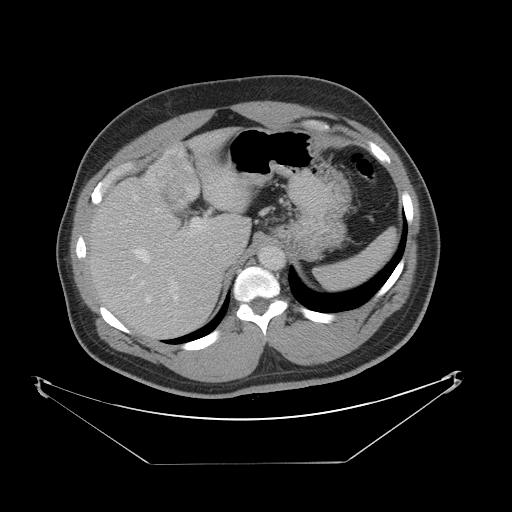 CT slice

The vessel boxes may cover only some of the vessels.
Hepatic vessel: bounding box 221,258,226,259; 214,241,230,250; 170,280,177,299; 185,221,213,252; 136,249,148,261.
Liver tumor: bounding box 160,148,192,200.